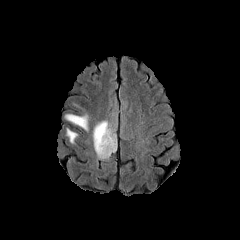
FLAIR magnetic resonance.
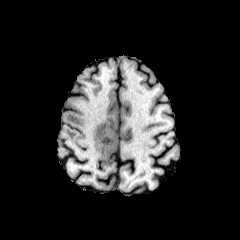
T1-weighted MR image.
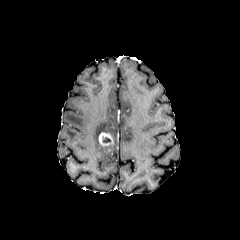
Same slice, post-contrast T1-weighted MR.
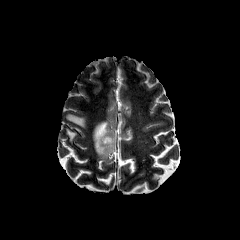
T2-weighted MRI.
Head
Enhancing tumor = x1=98, y1=133, x2=113, y2=147.
Edema = x1=65, y1=114, x2=87, y2=130; x1=67, y1=129, x2=78, y2=143; x1=92, y1=121, x2=116, y2=158.